CT scan slice | Liver 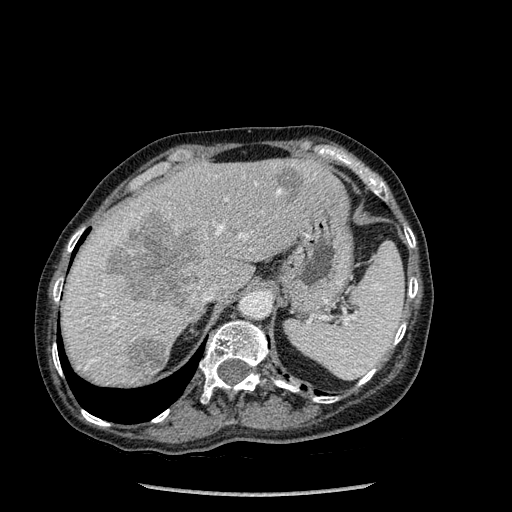

* bone: box=[408, 277, 417, 298]; box=[53, 277, 63, 302]; box=[392, 323, 405, 344]; box=[81, 409, 109, 426]; box=[199, 320, 268, 403]; box=[358, 368, 375, 385]; box=[370, 179, 388, 200]; box=[52, 343, 62, 375]; box=[67, 229, 82, 252]; box=[313, 396, 338, 403]; box=[273, 379, 298, 391]; box=[404, 226, 415, 247]; box=[152, 409, 169, 422]
* lung: box=[58, 340, 201, 423]; box=[297, 382, 307, 389]
* liver lesion: box=[127, 337, 164, 376]; box=[277, 167, 300, 204]; box=[106, 211, 199, 308]
* liver: box=[62, 158, 343, 387]